512x512 px, CT 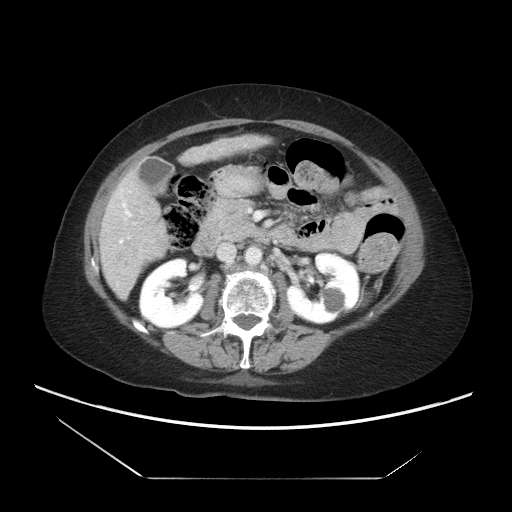 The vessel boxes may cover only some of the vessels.
Segmented structures:
* hepatic vessel: {"x1": 119, "y1": 239, "x2": 122, "y2": 242}, {"x1": 133, "y1": 222, "x2": 135, "y2": 224}, {"x1": 128, "y1": 236, "x2": 129, "y2": 238}, {"x1": 122, "y1": 202, "x2": 131, "y2": 216}